Medial temporal lobe, 35x50, MR, Slice index 14

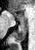

The posterior hippocampus lies within l=12, t=21, r=26, b=40. The anterior hippocampus lies within l=10, t=11, r=25, b=20.